CT scan slice, Liver, Slice index 131
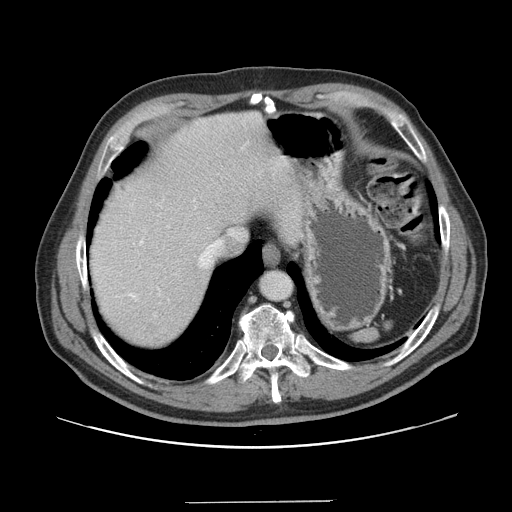 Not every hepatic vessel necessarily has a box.
Hepatic vessel: bounding box x1=200 y1=241 x2=220 y2=265.